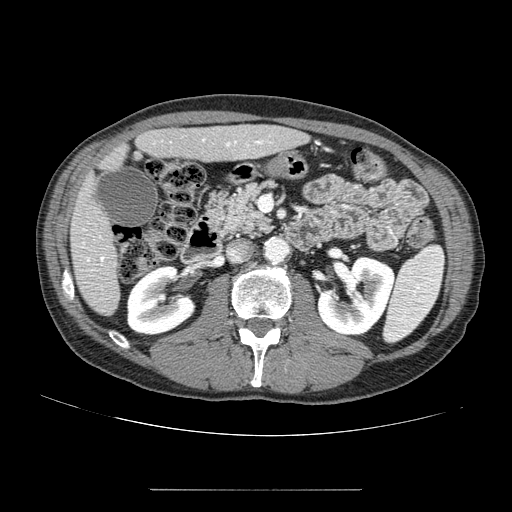
Computed tomography, Abdomen
pancreas: box(206, 183, 274, 240)